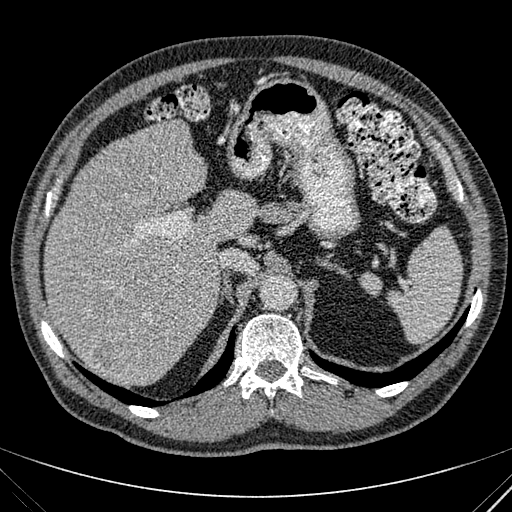
CT; Liver
Annotated regions:
• liver: x1=46 y1=121 x2=255 y2=384
• hepatic lesion: x1=94 y1=337 x2=121 y2=370